Pelvis, CT scan slice
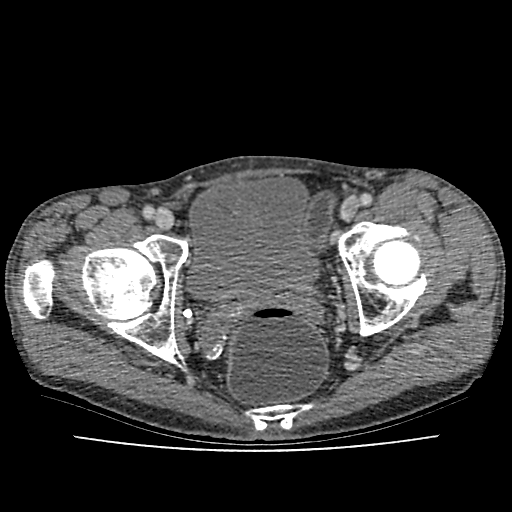
The urinary bladder is bounded by <box>186,173,319,302</box>.